Slice 45 of 155
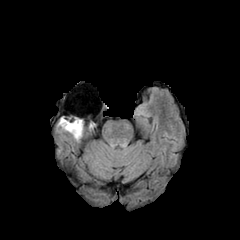
FLAIR magnetic resonance.
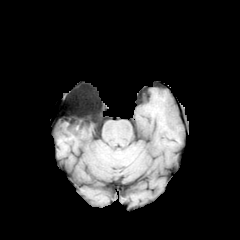
T1-weighted MR image of the same slice.
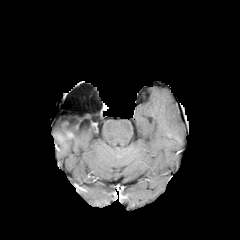
Post-contrast T1-weighted MRI of the same slice.
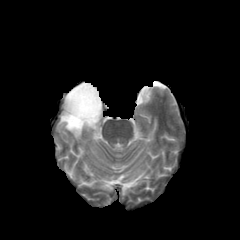
T2-weighted MRI.
The edema appears at (57, 119, 84, 140). The non-enhancing tumor core lies within (61, 116, 83, 125).